MRI; Medial temporal lobe 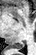 The posterior hippocampus is bounded by (12, 41, 24, 48).